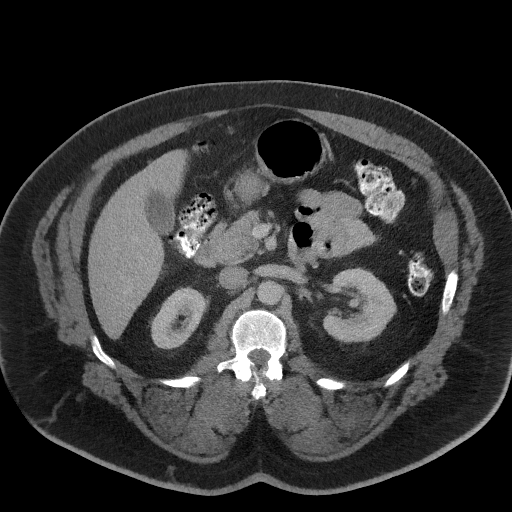

Computed tomography.
- pancreas: (x1=195, y1=211, x2=258, y2=267)